Slice index 66 | Image size 240x240 | Head
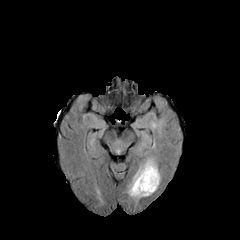
FLAIR MR.
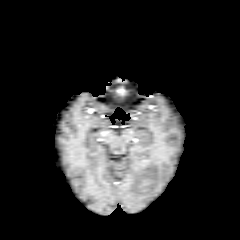
T1-weighted MR image.
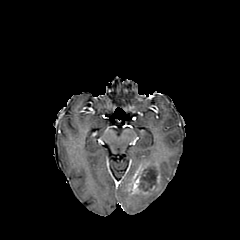
Post-contrast T1-weighted MR.
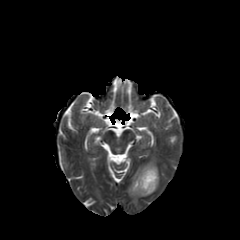
T2-weighted MR of the same slice.
{"enhancing_tumor": ["<bbox>133, 174, 141, 190</bbox>"], "edema": ["<bbox>127, 157, 160, 198</bbox>"], "non-enhancing_tumor_core": ["<bbox>140, 168, 156, 190</bbox>"]}